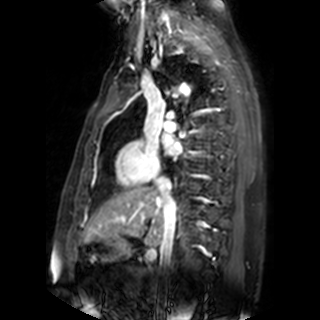
MR image. Image size 320x320.

Left atrium at <bbox>161, 133, 181, 154</bbox>.